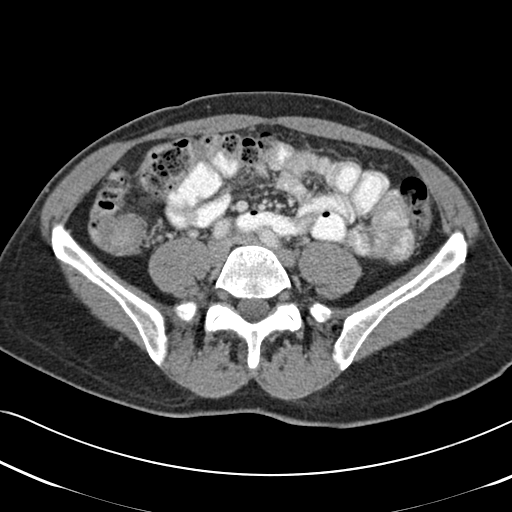

512x512 px | Computed tomography
Colon tumor — box=[93, 214, 146, 255].